512x512 px, Computed tomography, Image width 358 mm
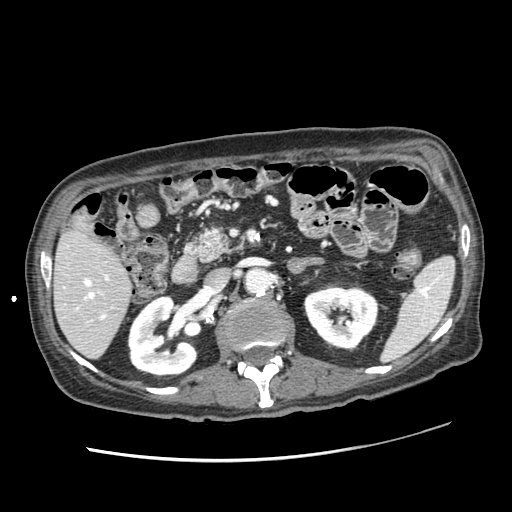 pancreas:
  - left=197, top=228, right=229, bottom=263